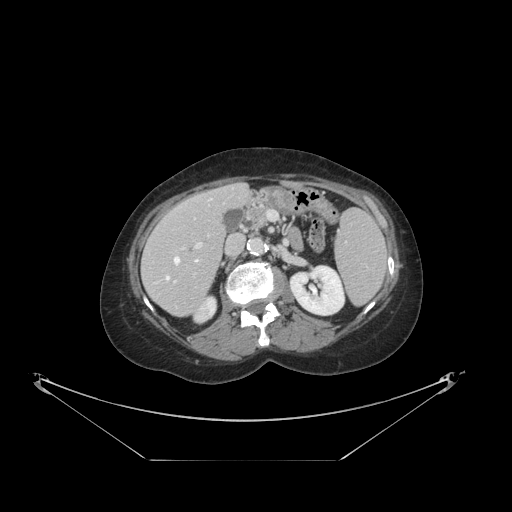

Liver. 512x512 px. CT.

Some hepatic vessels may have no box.
Hepatic vessel — box=[195, 259, 198, 261]; box=[174, 257, 179, 264]; box=[173, 281, 175, 283]; box=[165, 276, 169, 280]; box=[195, 243, 200, 247]; box=[209, 198, 211, 199].